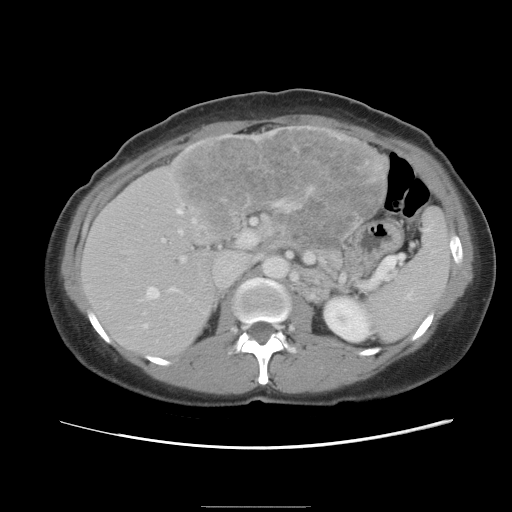

512x512 px; Computed tomography; Abdomen

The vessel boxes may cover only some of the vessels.
Annotated regions:
• liver tumor: 172, 128, 385, 240
• hepatic vessel: 180, 256, 184, 260; 211, 229, 258, 287; 264, 259, 266, 260; 177, 208, 180, 212; 146, 286, 158, 297; 251, 218, 256, 223; 143, 323, 146, 327; 170, 286, 178, 290; 162, 238, 163, 240; 188, 298, 189, 299; 178, 229, 181, 232